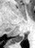

Image size 35x48. Medial temporal lobe. MR.
Posterior hippocampus = 9:33:24:42.